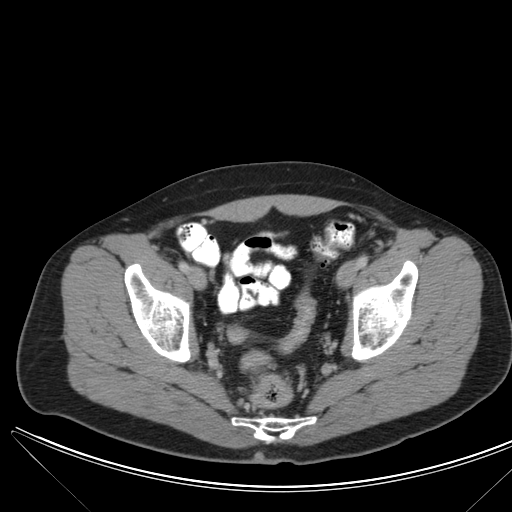

CT slice
Colon tumor = (x1=251, y1=375, x2=292, y2=408), (x1=241, y1=351, x2=266, y2=367).